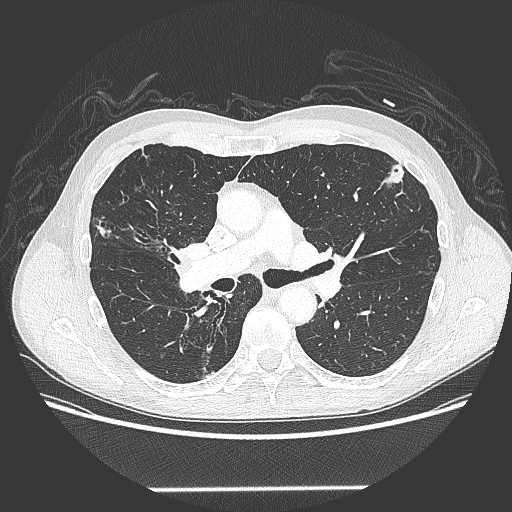

512x512 px, CT image
Annotated regions:
* lung tumor: box(386, 164, 405, 189)